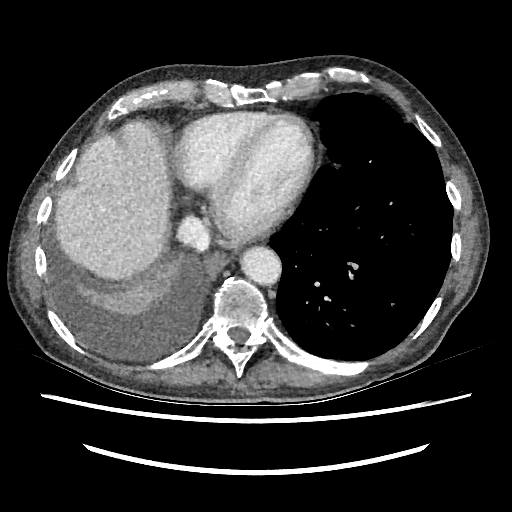
CT scan slice
<segmentation>
  <liver>56 122 170 278</liver>
</segmentation>